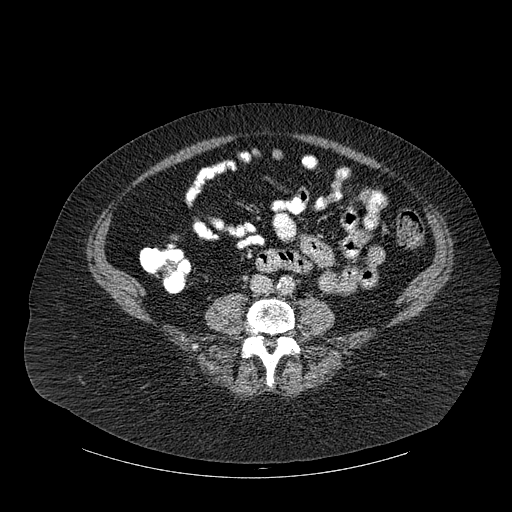

CT

* bone: bbox(242, 299, 299, 386)